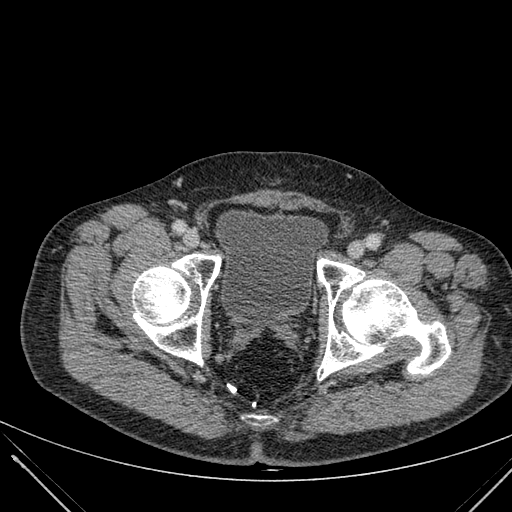

CT image, Pelvis

<segmentation>
  <urinary_bladder>{"x1": 216, "y1": 210, "x2": 328, "y2": 319}</urinary_bladder>
</segmentation>